240x240 px; Image width 240 mm
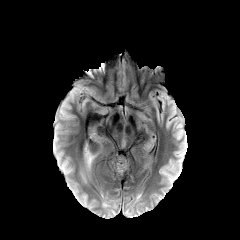
FLAIR magnetic resonance.
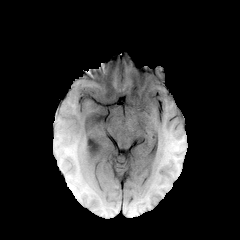
T1-weighted MR.
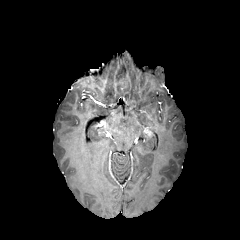
Post-contrast T1-weighted MRI.
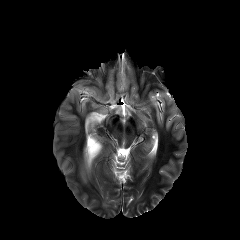
T2-weighted MR image of the same slice.
The edema appears at [85, 150, 92, 166].